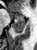

MR image
posterior_hippocampus:
  - x1=11, y1=21, x2=24, y2=33
anterior_hippocampus:
  - x1=14, y1=14, x2=24, y2=20
  - x1=10, y1=13, x2=12, y2=18